CT image. Slice 63 of 100.
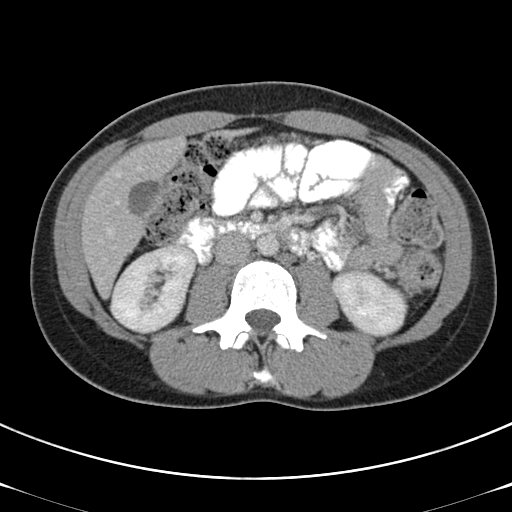

The colon tumor appears at (x1=398, y1=251, x2=442, y2=291).